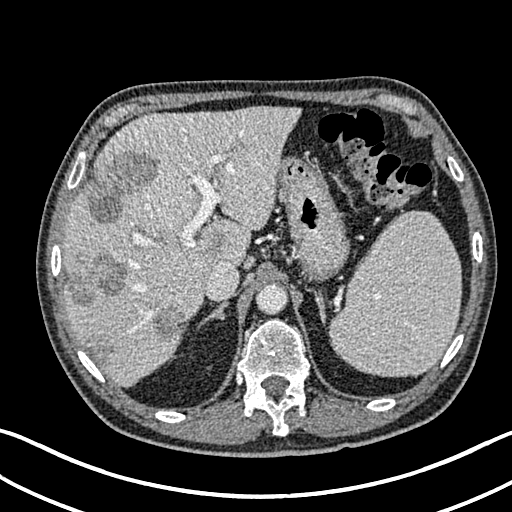
CT.
Liver lesion = bbox=[84, 152, 160, 222]; bbox=[152, 304, 182, 342]; bbox=[216, 234, 223, 245]; bbox=[89, 337, 109, 358]; bbox=[69, 253, 127, 307].
Liver = bbox=[64, 107, 299, 383].